Slice 44/155. Head.
FLAIR MR.
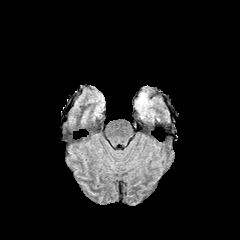
T1-weighted MR image.
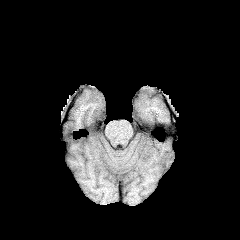
Post-contrast T1-weighted MR image.
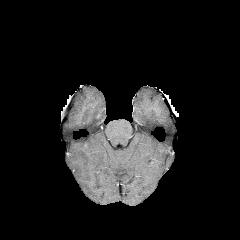
T2-weighted magnetic resonance.
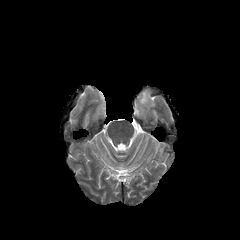
Edema at {"x1": 141, "y1": 95, "x2": 148, "y2": 106}.